MR image, Medial temporal lobe, Slice 18/44, Field of view 36 mm wide, 1.00 mm slice spacing
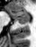

Annotated regions:
* anterior hippocampus: <bbox>10, 10, 29, 16</bbox>, <bbox>8, 8, 10, 9</bbox>
* posterior hippocampus: <bbox>12, 17, 29, 24</bbox>